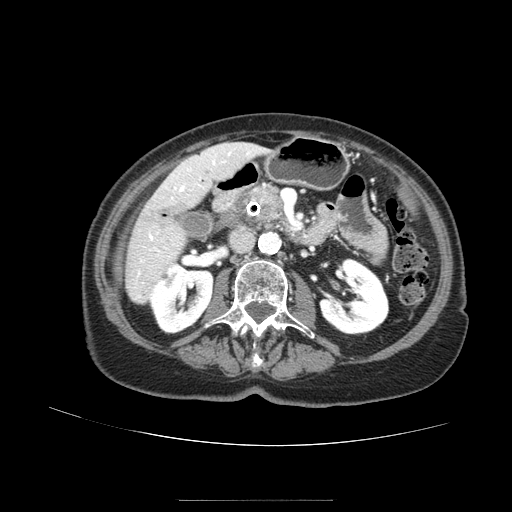 CT.
The pancreas is located at 250 186 284 219. The pancreatic tumor is at 261 201 274 217.